Slice 373 of 856, CT slice, Image width 373 mm 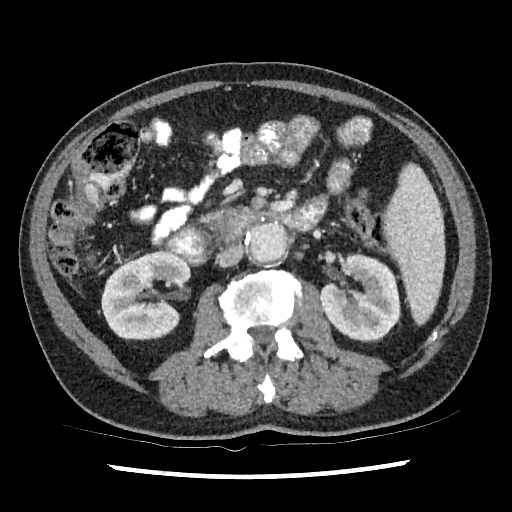
Kidney — rect(102, 251, 190, 338); rect(320, 255, 399, 339).